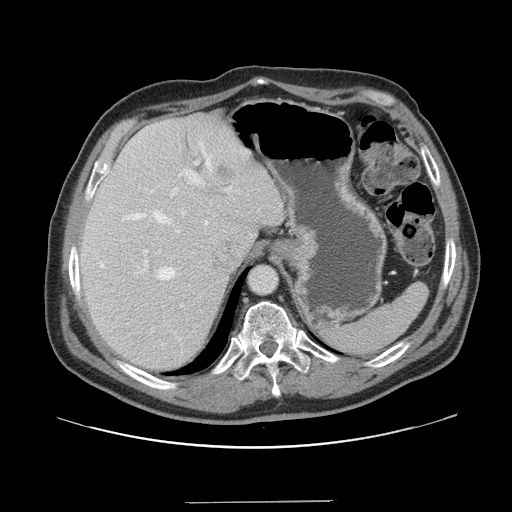 Computed tomography; 512x512 px; Liver
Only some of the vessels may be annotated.
{
  "hepatic_vessel": [
    "x1=170, y1=187, x2=178, y2=195",
    "x1=205, y1=221, x2=207, y2=224",
    "x1=122, y1=213, x2=146, y2=219",
    "x1=179, y1=169, x2=204, y2=185",
    "x1=194, y1=161, x2=197, y2=164",
    "x1=153, y1=211, x2=170, y2=223",
    "x1=157, y1=267, x2=174, y2=279",
    "x1=200, y1=143, x2=211, y2=170",
    "x1=140, y1=259, x2=147, y2=271",
    "x1=100, y1=264, x2=103, y2=267",
    "x1=224, y1=187, x2=231, y2=191",
    "x1=143, y1=250, x2=147, y2=253"
  ],
  "liver_tumor": [
    "x1=218, y1=168, x2=234, y2=181"
  ]
}